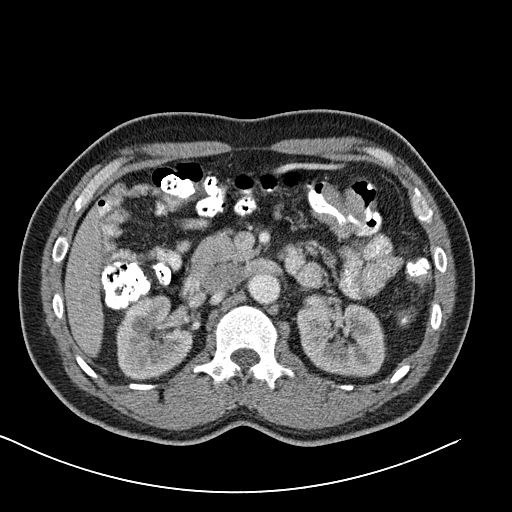 CT scan slice, 512x512 px
Annotated regions:
- colon tumor: (311,213,359,237), (322,183,364,221)